FLAIR MR image.
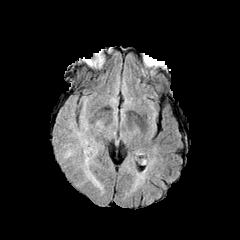
T1-weighted magnetic resonance.
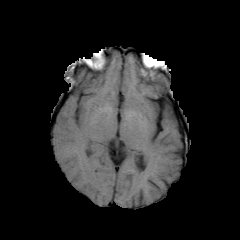
Post-contrast T1-weighted magnetic resonance.
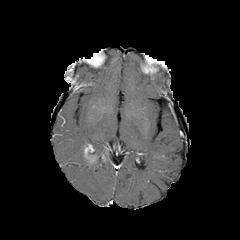
T2-weighted MRI.
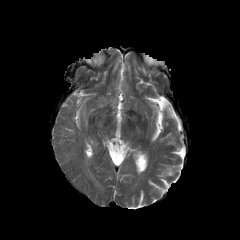
240x240 | Head
2 edema regions are located at 82,122,89,131; 75,134,103,190.